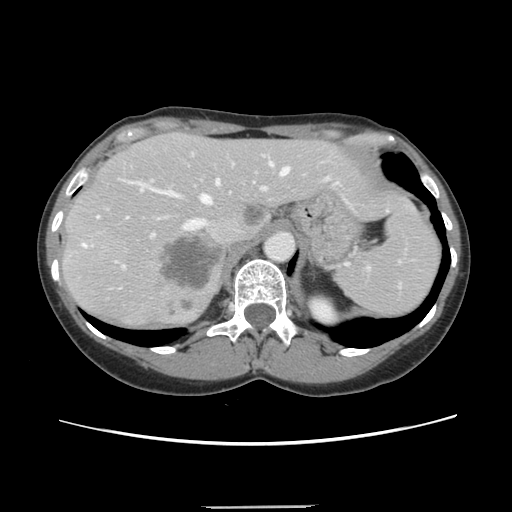
Image size 512x512. CT slice.
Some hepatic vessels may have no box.
Hepatic vessel = 97,216,98,217; 150,233,153,236; 130,181,176,195; 81,243,87,247; 280,167,288,174; 200,194,210,203; 90,244,92,245; 216,180,219,183; 261,186,265,189; 183,219,205,229; 269,162,272,165; 122,265,124,267.
Liver tumor = 243,205,264,226; 162,237,222,289.